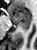
MR image; Medial temporal lobe

Posterior hippocampus = (18, 22, 30, 32).
Anterior hippocampus = (8, 10, 31, 22).